CT | Slice 41/137 | Field of view 409x409 mm
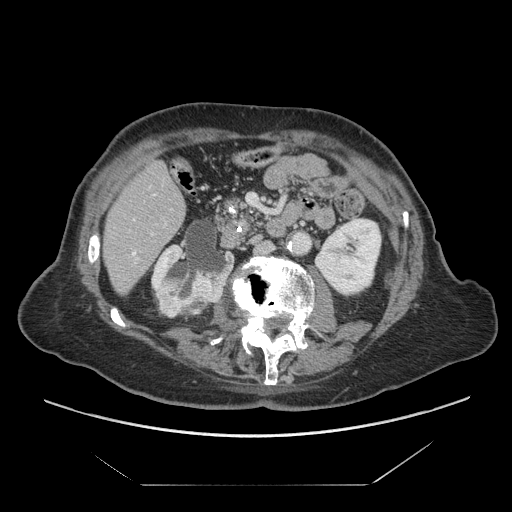

Pancreas: bounding box {"x1": 211, "y1": 194, "x2": 265, "y2": 231}.